CT image; Image size 512x512; Image width 500 mm; Slice 36 of 46 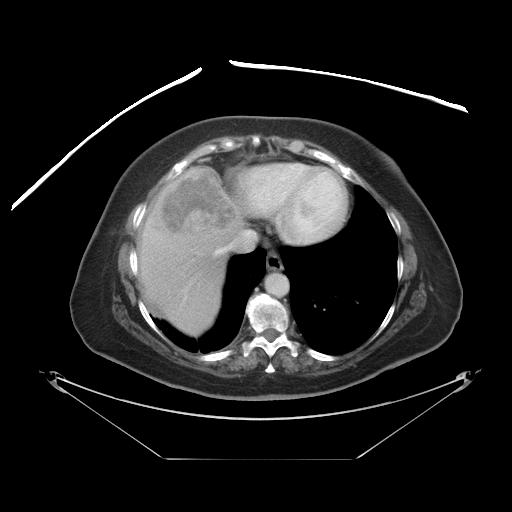 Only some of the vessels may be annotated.
{
  "liver_tumor": [
    "159, 172, 235, 237"
  ],
  "hepatic_vessel": [
    "216, 230, 255, 252",
    "180, 283, 190, 309"
  ]
}